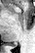
Magnetic resonance
Annotated regions:
- posterior hippocampus: 8, 44, 17, 45